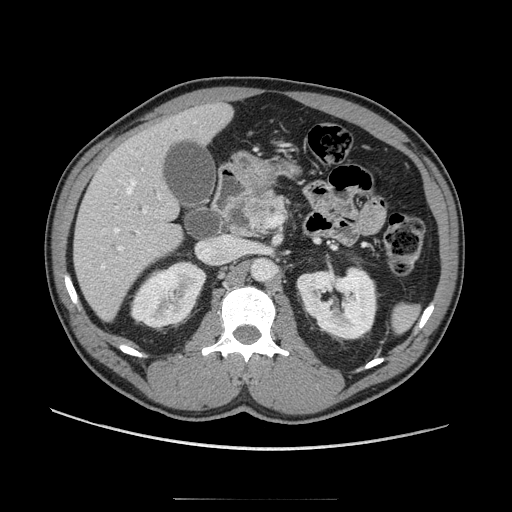

Abdomen | 512x512 | Computed tomography

<segmentation>
  <pancreatic_tumor>(left=245, top=199, right=273, bottom=217)</pancreatic_tumor>
  <pancreas>(left=241, top=189, right=287, bottom=236)</pancreas>
</segmentation>